Computed tomography

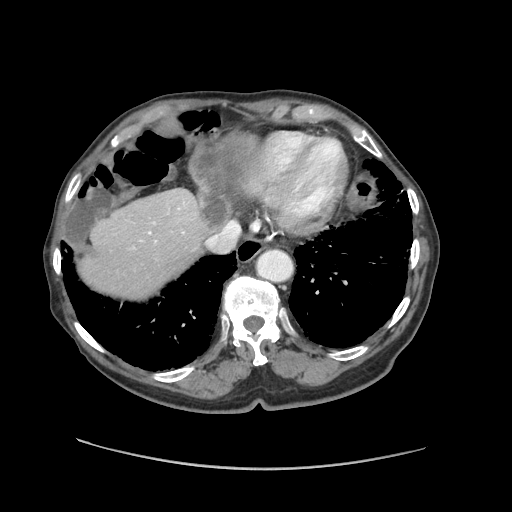

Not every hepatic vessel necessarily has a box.
Findings:
• liver tumor: [x1=192, y1=142, x2=229, y2=227]
• hepatic vessel: [x1=206, y1=221, x2=240, y2=252], [x1=139, y1=240, x2=142, y2=241]